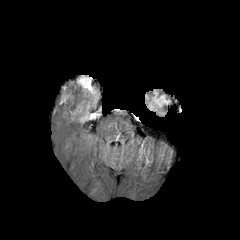
FLAIR MR image.
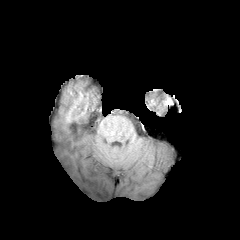
T1-weighted MRI.
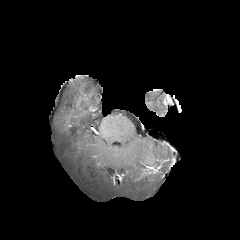
Post-contrast T1-weighted MR image of the same slice.
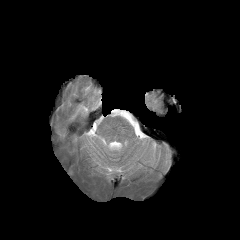
Same slice, T2-weighted MRI.
Head
<segmentation>
  <edema>box(149, 96, 163, 107)</edema>
</segmentation>